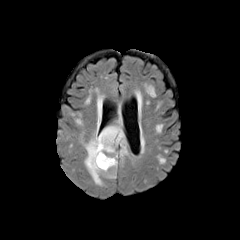
FLAIR MRI.
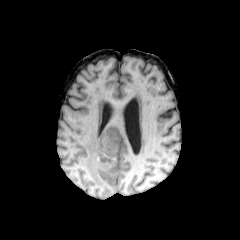
T1-weighted magnetic resonance.
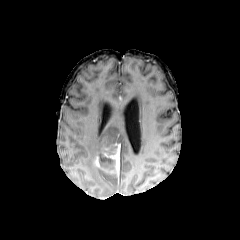
Post-contrast T1-weighted MR image.
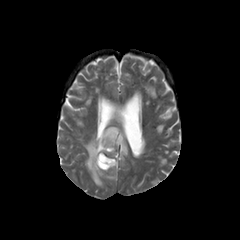
T2-weighted magnetic resonance of the same slice.
240x240 px | Brain
- edema: (81, 104, 128, 185)
- non-enhancing tumor core: (97, 143, 117, 169)
- enhancing tumor: (94, 143, 120, 176)